CT scan slice, Brain, Slice index 543 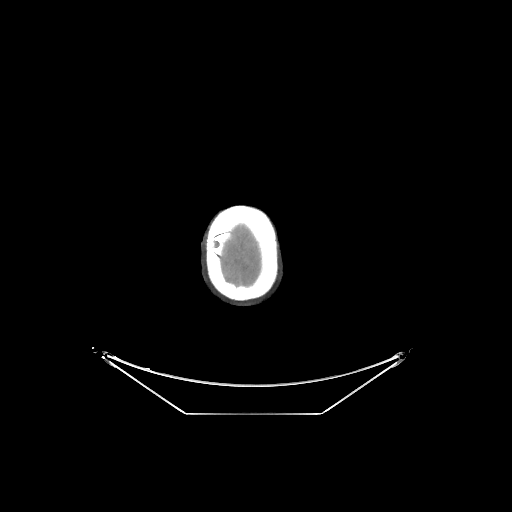
Annotated regions:
* brain: 218 225 260 286